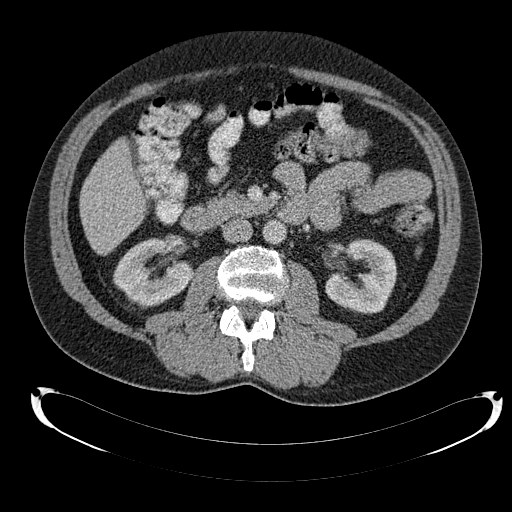
Image size 512x512; Computed tomography
<segmentation>
  <liver>[81,140,145,253]</liver>
  <kidney>[114,236,192,304], [326,240,396,312]</kidney>
</segmentation>